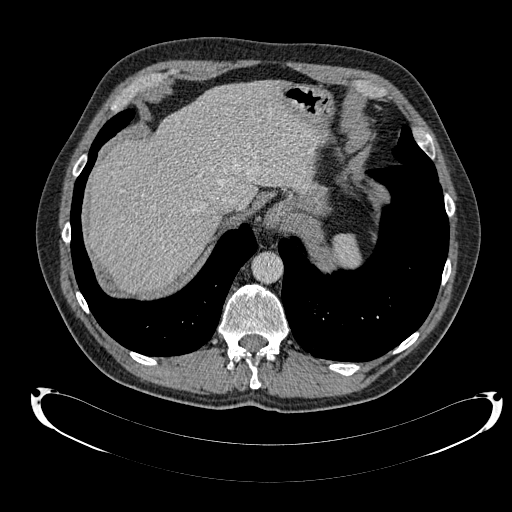
CT
Segmented structures:
• liver: (x1=90, y1=82, x2=322, y2=291)